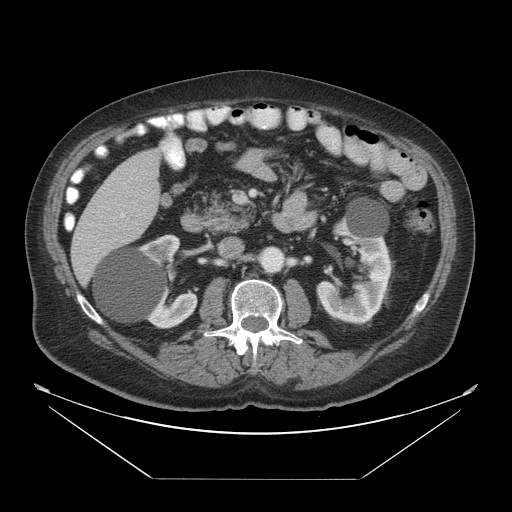
CT scan slice. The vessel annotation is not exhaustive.
hepatic_vessel:
  - (121,213,124,216)